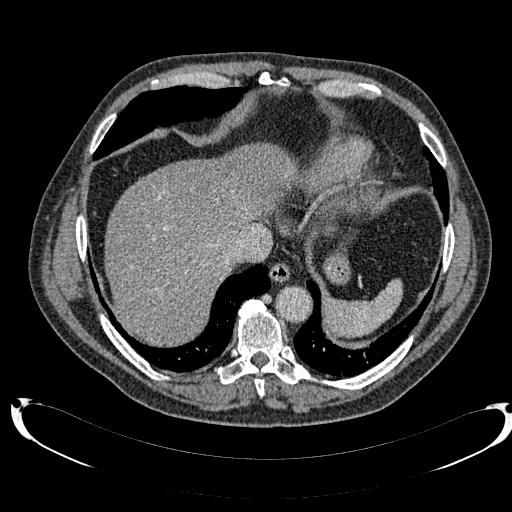
CT, Abdomen
Liver: [104,143,294,344].
Liver lesion: [166,158,225,209].